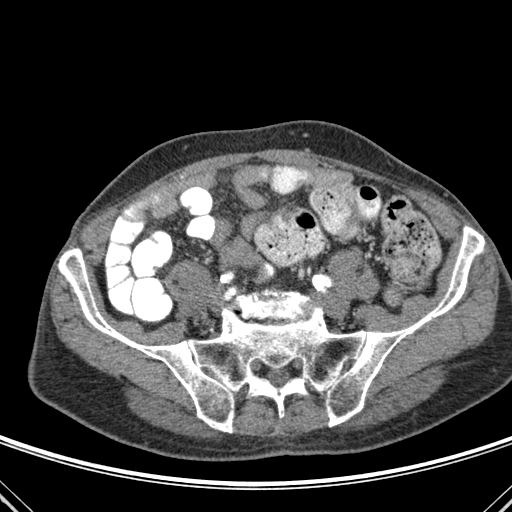

CT

bone:
  - (59, 226, 484, 432)